Field of view 240 mm wide, 1.00 mm slice spacing, 240x240 px
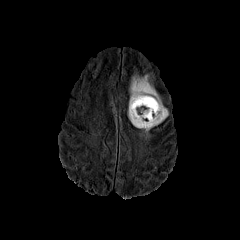
FLAIR MR.
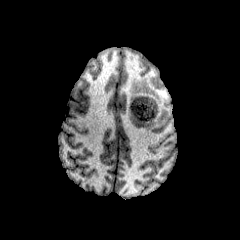
T1-weighted MR.
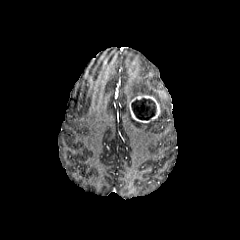
Post-contrast T1-weighted MRI.
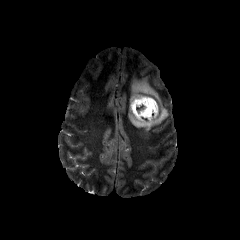
T2-weighted magnetic resonance.
Enhancing tumor: box(151, 102, 160, 120); box(129, 96, 155, 122).
Edema: box(128, 74, 168, 132).
Non-enhancing tumor core: box(131, 98, 157, 121).